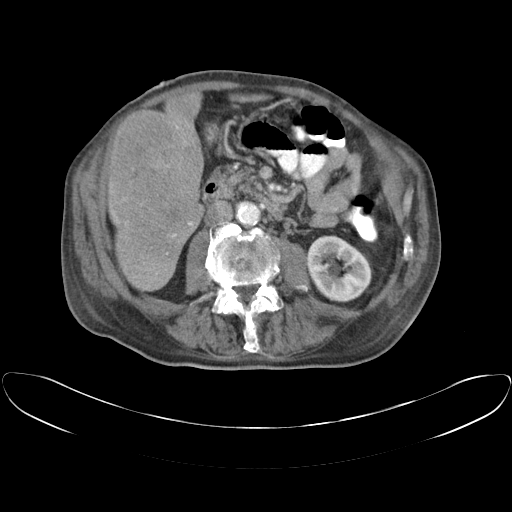 Liver; CT image
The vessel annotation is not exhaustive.
Annotated regions:
- hepatic vessel: bbox=[166, 252, 167, 254]; bbox=[113, 212, 116, 222]
- liver tumor: bbox=[109, 111, 200, 250]